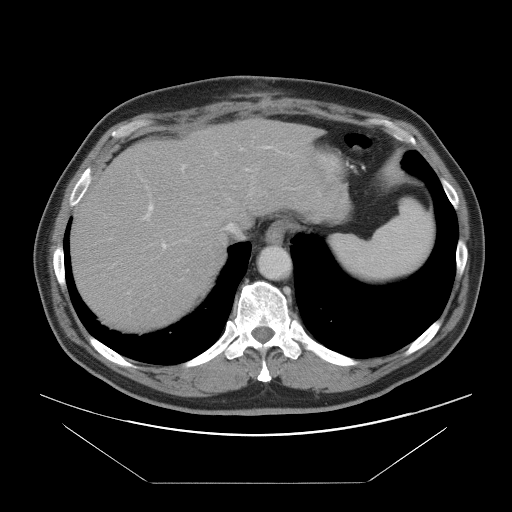

Image size 512x512, Abdomen, CT
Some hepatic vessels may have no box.
hepatic_vessel:
  - (x1=214, y1=152, x2=217, y2=154)
  - (x1=144, y1=202, x2=153, y2=218)
  - (x1=265, y1=146, x2=269, y2=148)
  - (x1=246, y1=168, x2=248, y2=170)
  - (x1=162, y1=243, x2=165, y2=246)
  - (x1=182, y1=164, x2=185, y2=169)
  - (x1=228, y1=224, x2=233, y2=226)